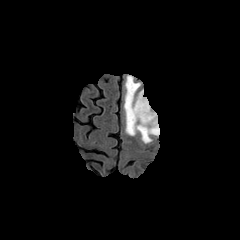
FLAIR magnetic resonance.
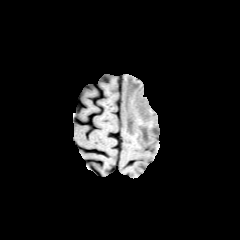
T1-weighted MR.
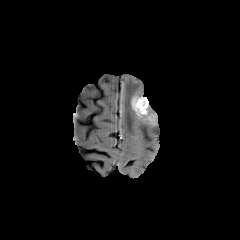
Post-contrast T1-weighted magnetic resonance.
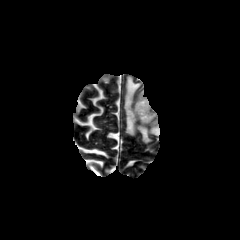
T2-weighted MRI of the same slice.
Brain
Edema = 122 75 159 144.
Enhancing tumor = 131 96 157 124.